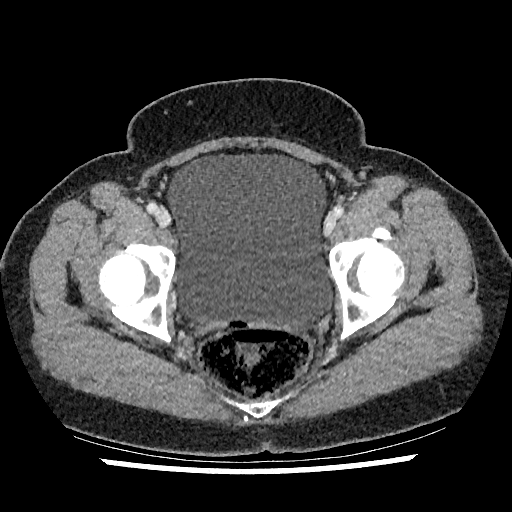
Pelvis. CT image. Segmented structures:
* urinary bladder: (167, 154, 333, 332)